Brain. Slice index 59. 240x240 px.
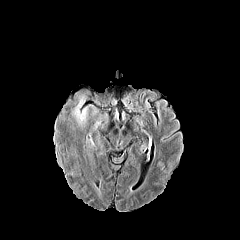
FLAIR MR image.
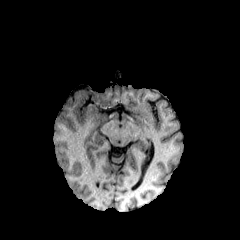
T1-weighted MR image of the same slice.
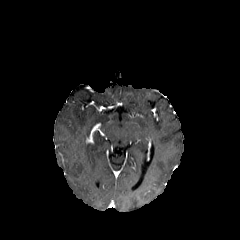
Post-contrast T1-weighted MR image.
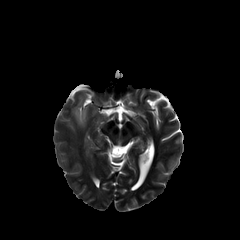
T2-weighted MR.
edema:
  - bbox(75, 99, 85, 120)